FLAIR magnetic resonance.
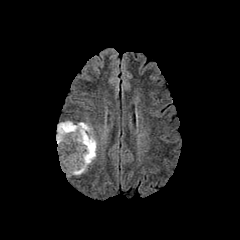
T1-weighted MR image.
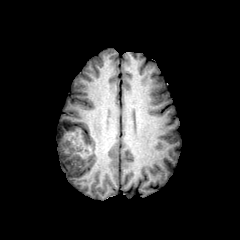
Post-contrast T1-weighted magnetic resonance.
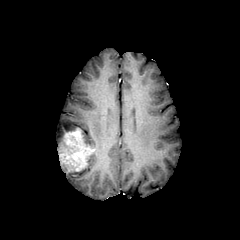
T2-weighted MR image.
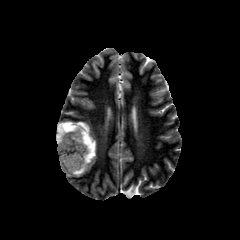
240x240
2 non-enhancing tumor core regions appear at left=73, top=127, right=95, bottom=151; left=57, top=122, right=76, bottom=140. The enhancing tumor lies within left=60, top=129, right=93, bottom=171. The edema is bounded by left=64, top=120, right=97, bottom=175.